Head, Slice index 67
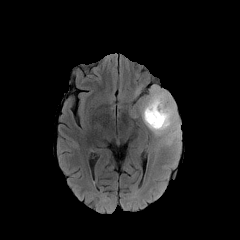
FLAIR MRI.
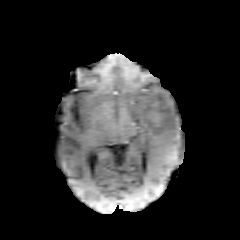
T1-weighted MR.
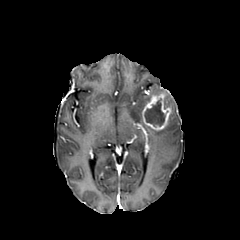
Post-contrast T1-weighted MR of the same slice.
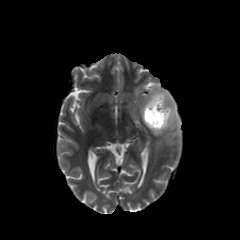
T2-weighted MRI of the same slice.
edema:
  - (x1=133, y1=85, x2=143, y2=97)
  - (x1=137, y1=84, x2=168, y2=121)
  - (x1=145, y1=93, x2=181, y2=155)
enhancing_tumor:
  - (x1=142, y1=90, x2=172, y2=130)
non-enhancing_tumor_core:
  - (x1=145, y1=101, x2=165, y2=126)